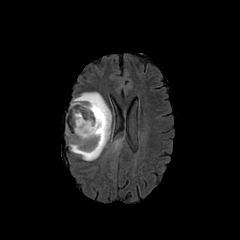
FLAIR MRI.
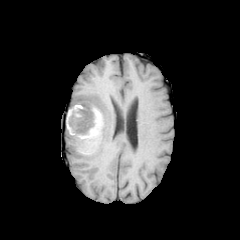
Same slice, T1-weighted MR.
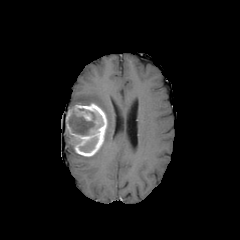
Post-contrast T1-weighted MRI.
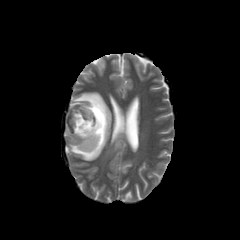
T2-weighted MR.
Head. 240x240 px.
Findings:
- enhancing tumor: 65,103,107,156
- edema: 68,92,111,161
- non-enhancing tumor core: 92,112,102,126; 69,113,96,134; 81,138,96,150